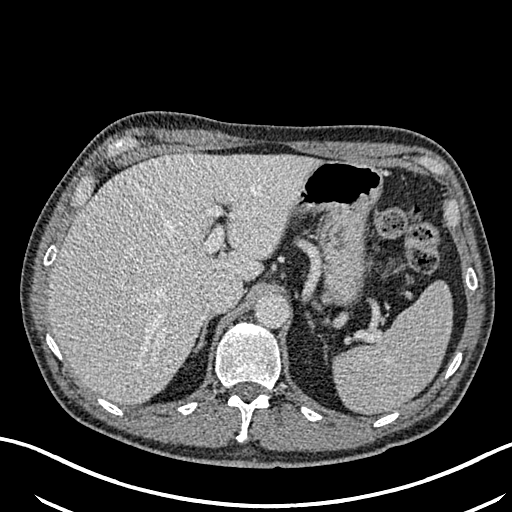 512x512 px; CT slice
{"liver": ["(left=49, top=154, right=322, bottom=404)"]}